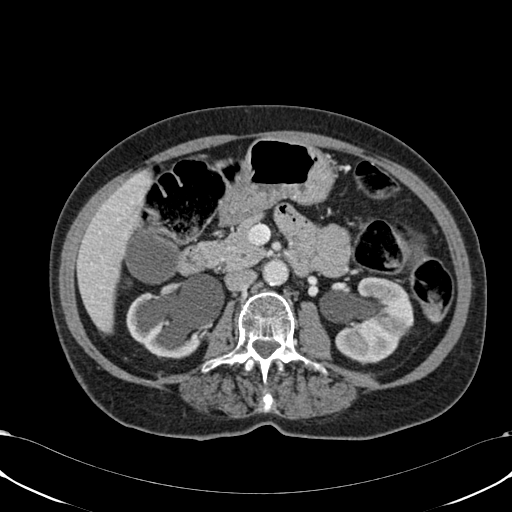
CT slice; 512x512

Liver: [216,160,225,167], [76,170,151,332].
Kidney: [127,291,225,357], [336,278,413,362].